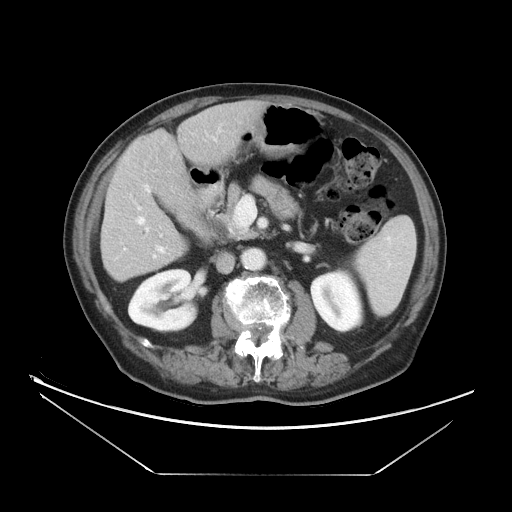
CT slice | Abdomen
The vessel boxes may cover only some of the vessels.
Liver tumor = box=[109, 228, 126, 244].
Hepatic vessel = box=[157, 246, 164, 252]; box=[139, 218, 144, 222]; box=[143, 184, 149, 191].